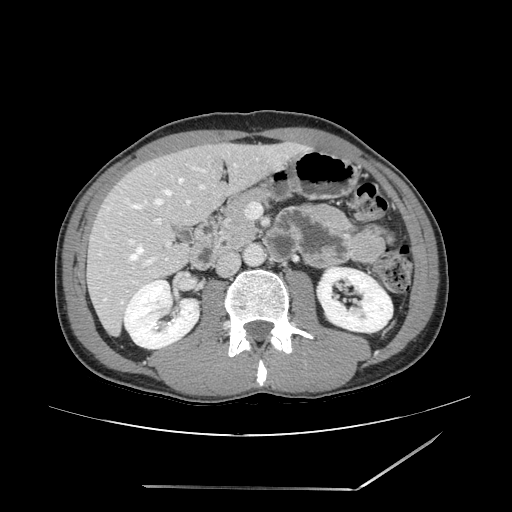
Computed tomography

<segmentation>
  <pancreas>bbox(218, 188, 272, 251)</pancreas>
</segmentation>